CT, Field of view 407 mm wide, 1.50 mm slice spacing, Slice index 313

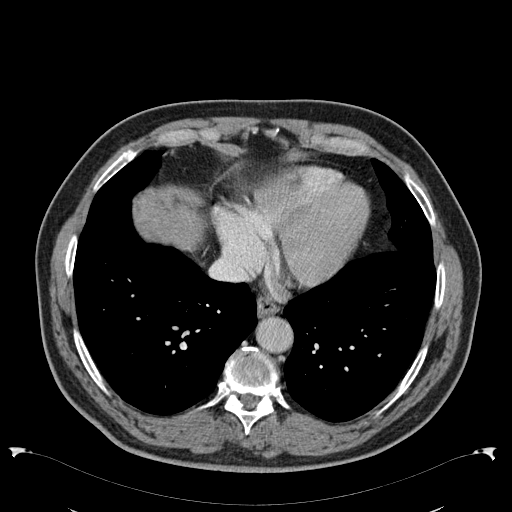
<segmentation>
  <liver>135,193,202,248</liver>
</segmentation>